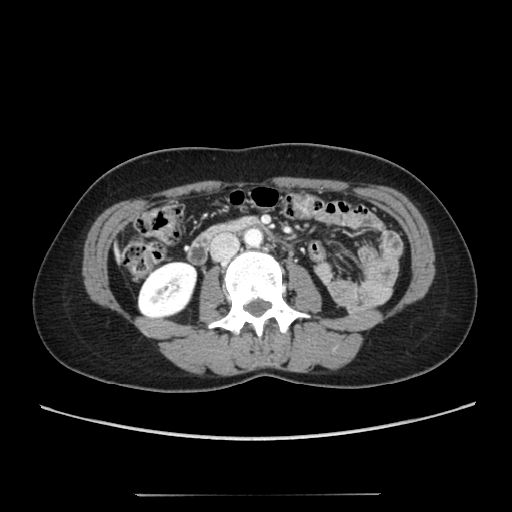
512x512 px, Computed tomography
The kidney is located at <bbox>139, 263, 195, 316</bbox>. The liver is bounded by <bbox>113, 240, 121, 262</bbox>.